FLAIR magnetic resonance.
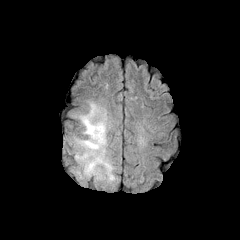
T1-weighted MR.
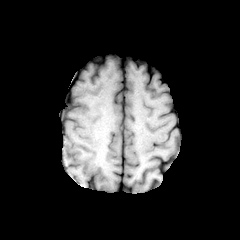
Post-contrast T1-weighted magnetic resonance.
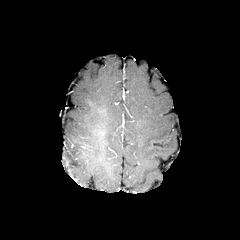
T2-weighted MR image.
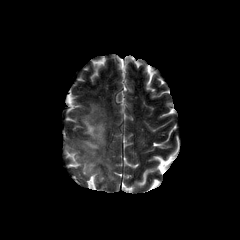
Brain
<segmentation>
  <edema>box=[74, 102, 114, 180]</edema>
</segmentation>